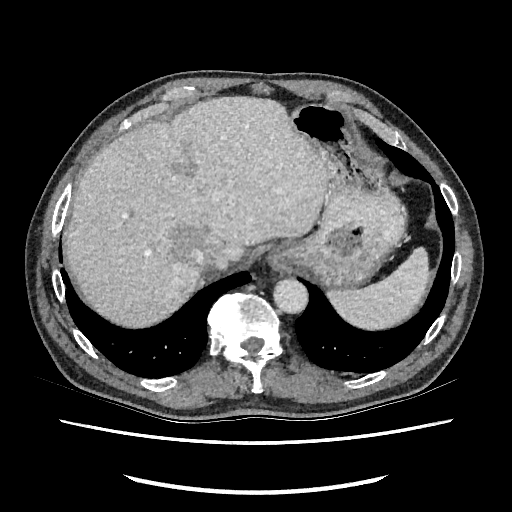 Computed tomography, Abdomen
2 liver lesion regions appear at <box>174,159,197,174</box>, <box>171,226,210,266</box>. The liver is at <box>67,98,328,323</box>.